Slice index 23; Abdomen; CT scan slice
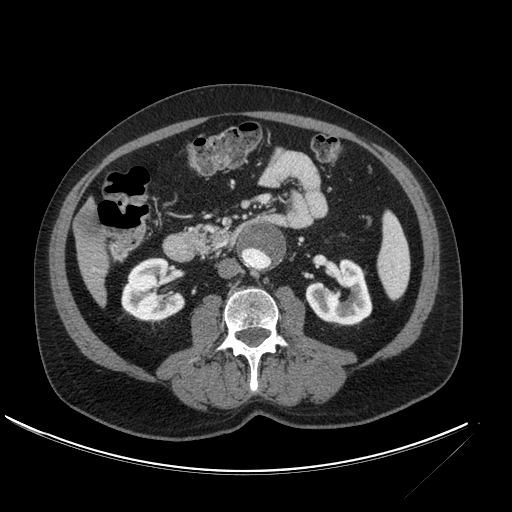

kidney: 306:260:371:323, 122:259:183:319 | liver: 75:236:108:306 | focal liver lesion: 73:202:105:247